Field of view 487 mm wide, 4.00 mm slice spacing. Image size 512x512. Liver. CT.
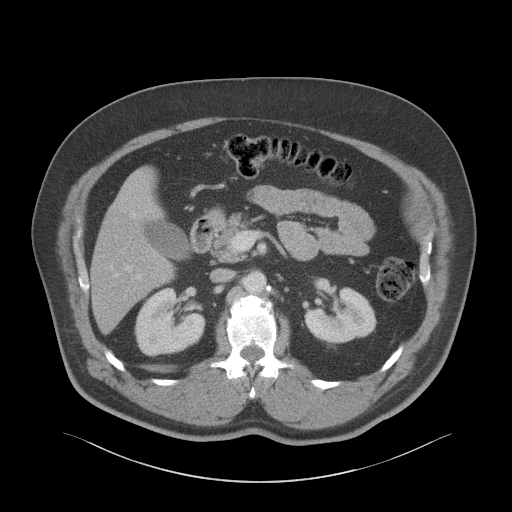

kidney:
  - bbox=[305, 288, 373, 342]
  - bbox=[136, 289, 204, 355]
liver:
  - bbox=[89, 173, 170, 328]